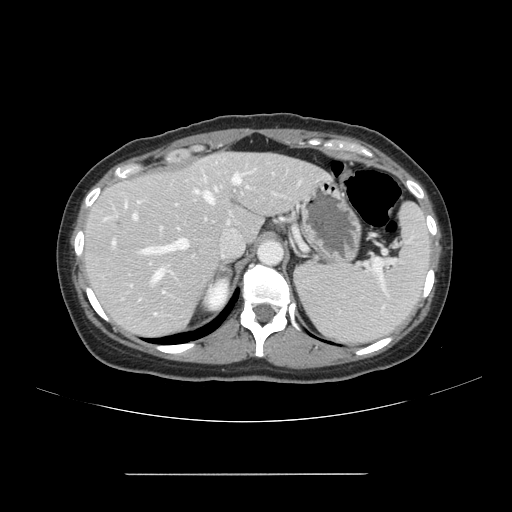 CT | Liver
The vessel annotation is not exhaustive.
Hepatic vessel: (194,190,213,203), (139,238,188,253), (246,186,248,188), (153,269,163,281), (215,188,217,190), (126,203,126,206), (204,175,205,179), (233,173,240,183), (133,214,137,219), (113,241,115,245).
Liver tumor: (119,214,130,230).